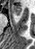 35x49 px, Magnetic resonance
<segmentation>
  <anterior_hippocampus><box>11,5,21,15</box></anterior_hippocampus>
</segmentation>